Slice 51/155. Field of view 240 mm wide, 1.00 mm slice spacing. Head.
FLAIR MR image.
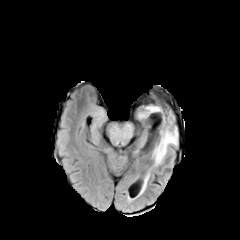
T1-weighted MRI.
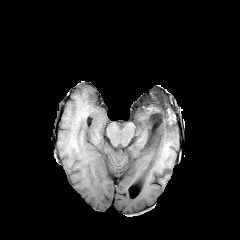
Post-contrast T1-weighted MRI.
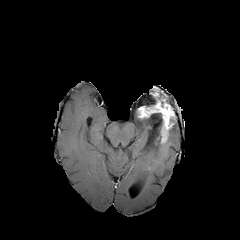
T2-weighted MRI.
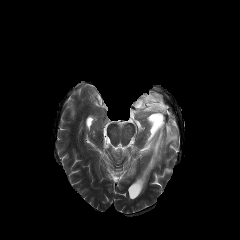
edema: [151, 126, 178, 166], [142, 171, 149, 191] | enhancing tumor: [138, 100, 174, 145] | non-enhancing tumor core: [162, 117, 175, 145], [154, 112, 162, 131]